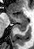 MR image
The posterior hippocampus appears at bbox(16, 23, 27, 31). The anterior hippocampus appears at bbox(7, 13, 27, 22).